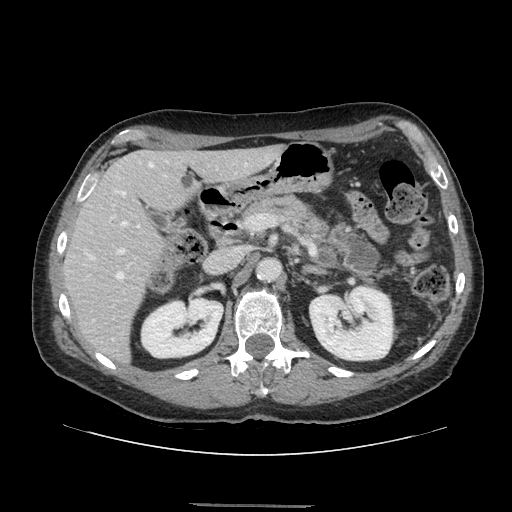

CT scan slice; 512x512 px
Pancreas: <bbox>249, 196, 322, 239</bbox>.